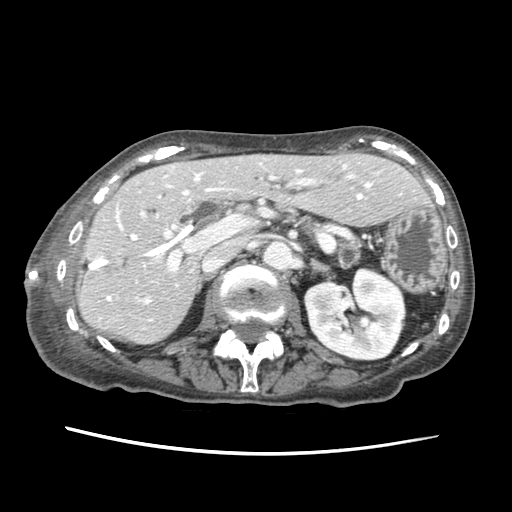
CT | 512x512
<segmentation>
  <pancreas>rect(339, 234, 359, 268)</pancreas>
</segmentation>